Field of view 434x434 mm | CT image 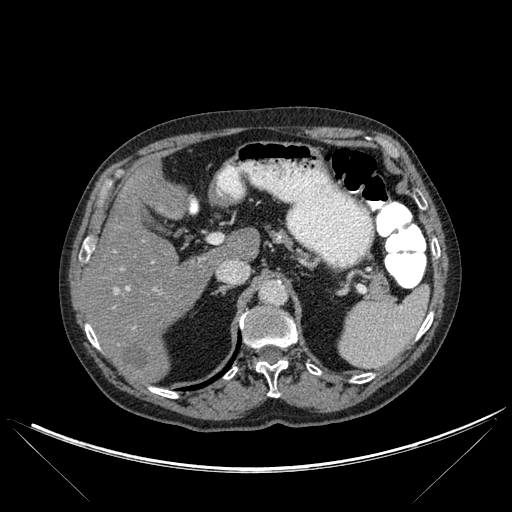 liver: bbox(85, 164, 217, 382); bbox(211, 228, 259, 263) | lung: bbox(182, 339, 240, 390) | bone: bbox(351, 373, 373, 383); bbox(224, 367, 237, 379); bbox(239, 307, 296, 348); bbox(149, 387, 177, 398); bbox(255, 359, 287, 397); bbox(307, 364, 321, 374); bbox(416, 197, 426, 208); bbox(416, 312, 433, 338); bbox(431, 238, 440, 256); bbox(85, 324, 99, 348) | liver lesion: bbox(122, 343, 147, 369); bbox(113, 199, 131, 222)